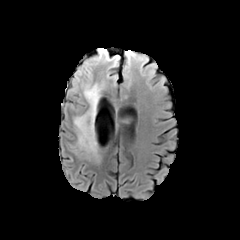
FLAIR MRI.
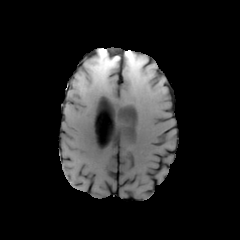
T1-weighted MR image.
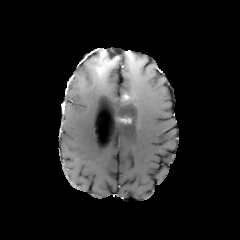
Post-contrast T1-weighted MR.
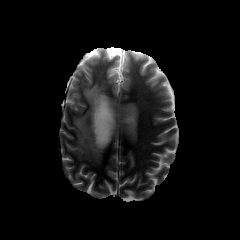
Same slice, T2-weighted magnetic resonance.
Image size 240x240, Head
Segmented structures:
* non-enhancing tumor core: l=90, t=50, r=117, b=71
* edema: l=124, t=51, r=139, b=79; l=96, t=63, r=117, b=81; l=73, t=58, r=103, b=158; l=72, t=77, r=79, b=89